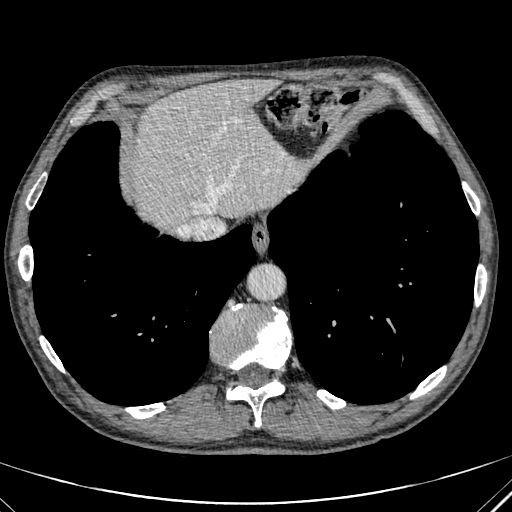 CT slice, Liver, 512x512 px

Liver = box(133, 79, 301, 229).